240x240, Brain, Image width 240 mm
FLAIR MR.
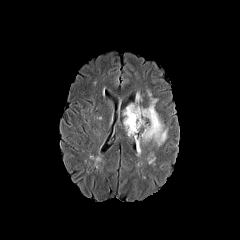
T1-weighted MR.
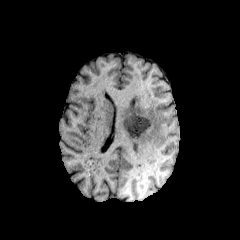
Post-contrast T1-weighted MRI.
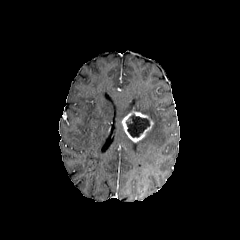
T2-weighted MR.
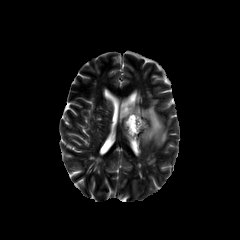
edema: 141,106,166,144 | non-enhancing tumor core: 126,114,149,138 | enhancing tumor: 122,111,153,142